CT image; Field of view 361x361 mm; Image size 512x512
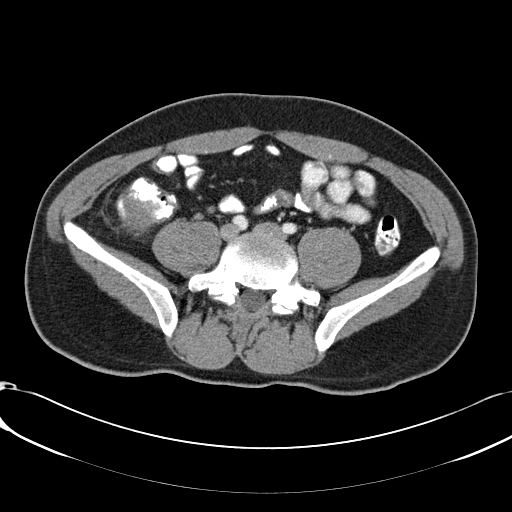

colon_tumor:
  - [123,196,151,228]